512x512 px. CT image.
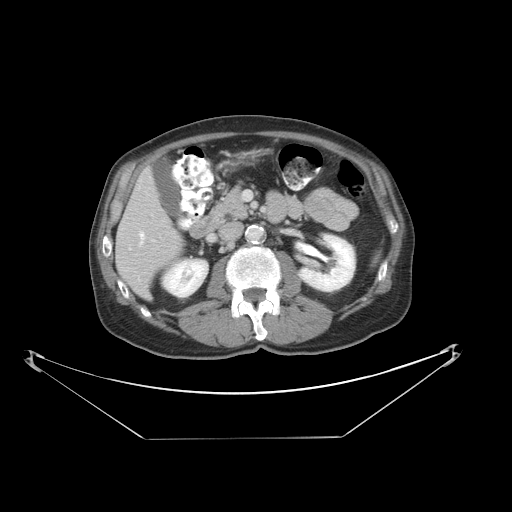
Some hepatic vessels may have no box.
<segmentation>
  <hepatic_vessel>box=[139, 232, 144, 245]; box=[138, 277, 139, 278]</hepatic_vessel>
</segmentation>